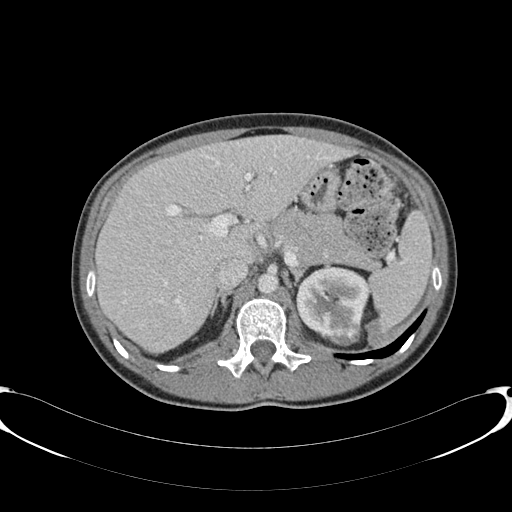
512x512; Liver; CT image
The liver appears at <bbox>95, 136, 355, 351</bbox>. The kidney is located at <bbox>297, 268, 368, 342</bbox>.